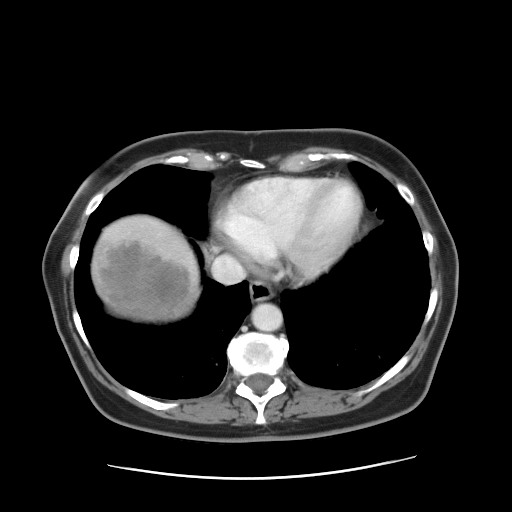
Liver. Computed tomography.
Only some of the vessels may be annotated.
<segmentation>
  <liver_tumor>[94, 239, 194, 316]</liver_tumor>
  <hepatic_vessel>[213, 256, 244, 284], [233, 238, 253, 255]</hepatic_vessel>
</segmentation>